Liver | CT scan slice
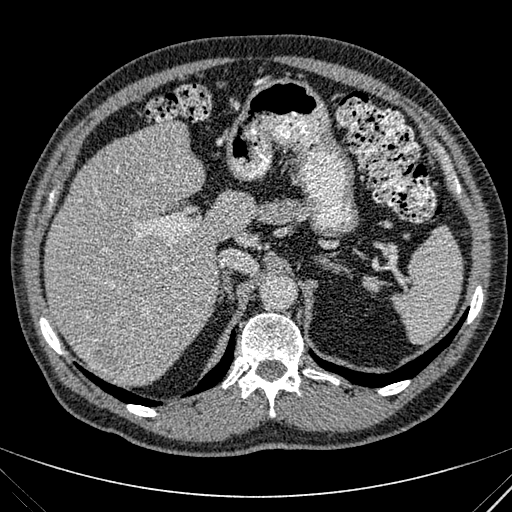

Liver = (47,122,253,384).
Focal liver lesion = (94,335,124,375).